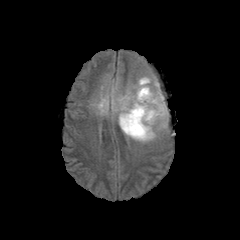
FLAIR MRI.
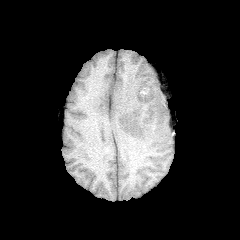
T1-weighted MR.
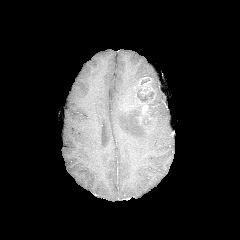
Post-contrast T1-weighted MRI of the same slice.
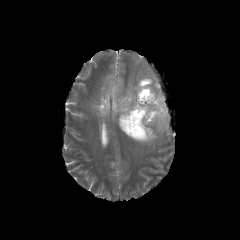
T2-weighted MRI.
Image size 240x240.
Non-enhancing tumor core at 117:83:162:133.
Enhancing tumor at 139:77:153:91, 136:100:149:114.
Edema at 93:78:169:143, 150:80:165:113.